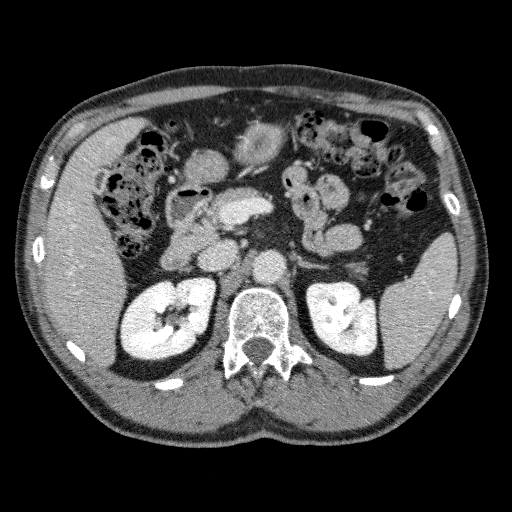
CT
{
  "liver": [
    "43,118,146,365",
    "172,235,218,252"
  ],
  "kidney": [
    "121,278,214,358",
    "307,283,375,354"
  ]
}